Image size 512x512; Liver; CT; Slice index 184; Image width 358 mm
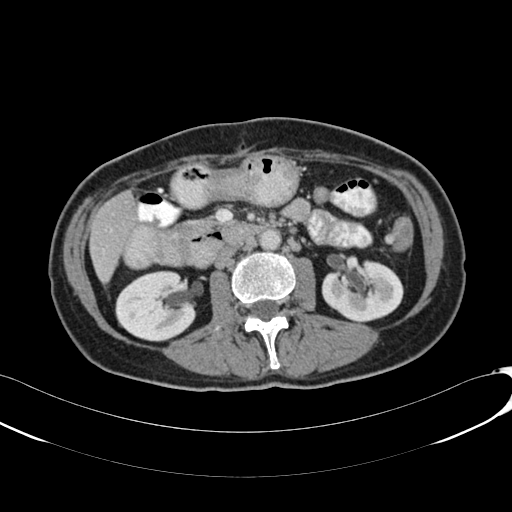

<segmentation>
  <kidney><bbox>323, 261, 402, 320</bbox>, <bbox>116, 272, 194, 340</bbox></kidney>
  <liver><bbox>90, 190, 135, 282</bbox></liver>
</segmentation>